FLAIR MR image.
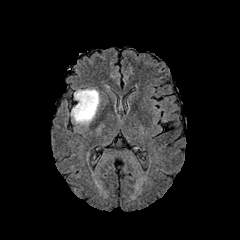
T1-weighted MR.
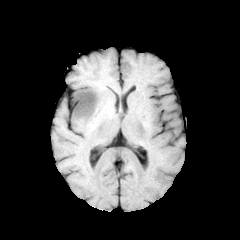
Post-contrast T1-weighted magnetic resonance.
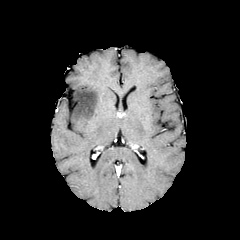
T2-weighted MR.
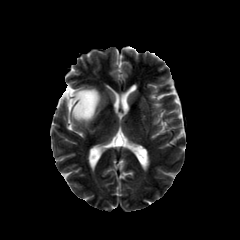
Brain
Edema = [71, 88, 99, 124].